Slice 163/422. CT slice.
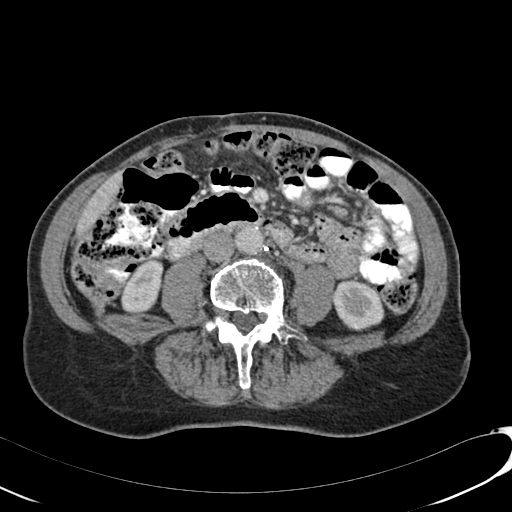
liver: 77:172:120:235 | kidney: 333:281:382:328, 122:261:162:311